FLAIR MRI.
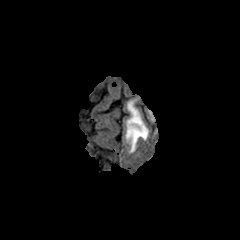
T1-weighted magnetic resonance.
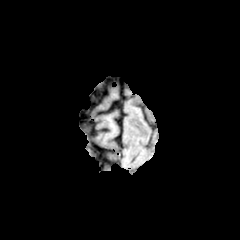
Post-contrast T1-weighted magnetic resonance.
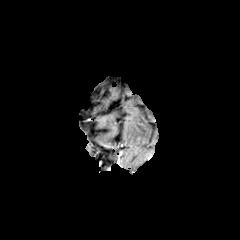
T2-weighted magnetic resonance.
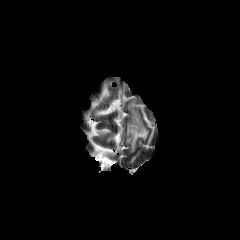
Edema — 125 98 150 152.